FLAIR MR image.
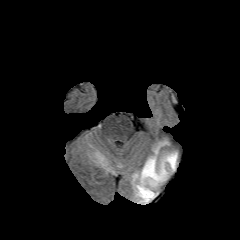
T1-weighted MRI.
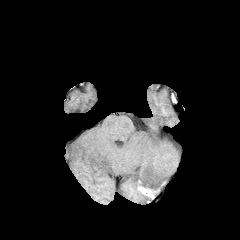
Post-contrast T1-weighted MR image.
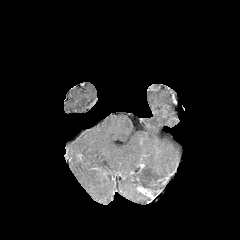
T2-weighted MR image.
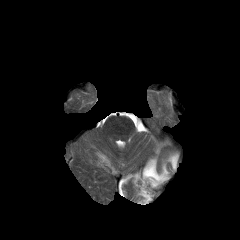
Image size 240x240. Brain.
Segmented structures:
* edema: region(128, 142, 177, 203)
* non-enhancing tumor core: region(138, 186, 149, 197)